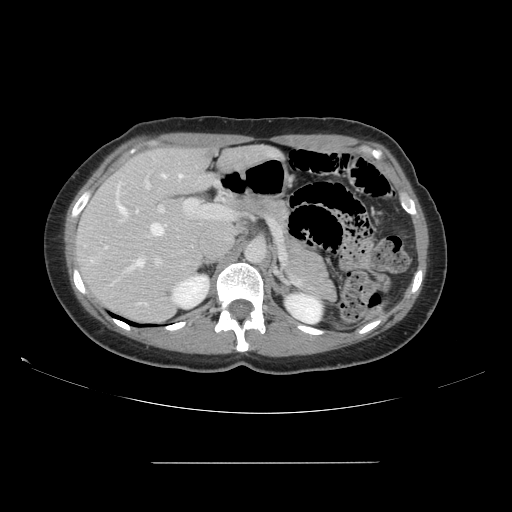 Computed tomography | Abdomen

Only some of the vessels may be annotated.
<segmentation>
  <hepatic_vessel><bbox>105, 246, 106, 248</bbox>, <bbox>155, 258, 160, 265</bbox>, <bbox>136, 209, 137, 211</bbox>, <bbox>145, 179, 149, 188</bbox>, <bbox>158, 205, 164, 212</bbox>, <bbox>178, 175, 182, 180</bbox>, <bbox>147, 223, 165, 236</bbox>, <bbox>161, 174, 166, 177</bbox>, <bbox>127, 258, 143, 271</bbox>, <bbox>116, 279, 119, 280</bbox>, <bbox>90, 258, 94, 263</bbox>, <bbox>183, 199, 194, 213</bbox>, <bbox>137, 303, 147, 305</bbox>, <bbox>116, 182, 129, 222</bbox></hepatic_vessel>
</segmentation>